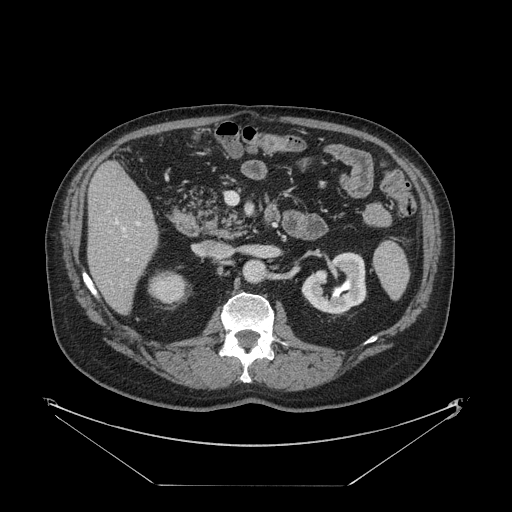
Abdomen; CT; Image size 512x512
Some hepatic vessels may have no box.
Hepatic vessel = 136:222:139:224, 126:258:127:259.